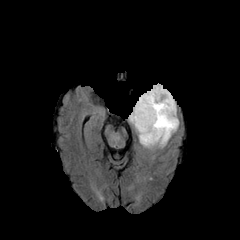
FLAIR MR.
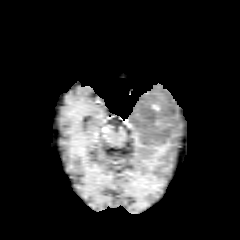
Same slice, T1-weighted MRI.
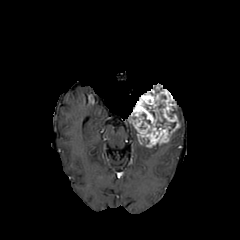
Post-contrast T1-weighted MRI of the same slice.
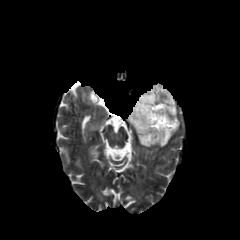
T2-weighted MRI.
Head.
The enhancing tumor is at box(129, 85, 178, 146). The edema appears at box(138, 128, 178, 150). The non-enhancing tumor core is bounded by box(150, 101, 175, 131).